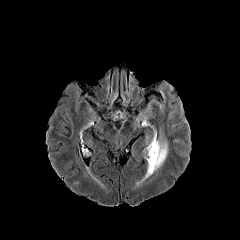
FLAIR magnetic resonance.
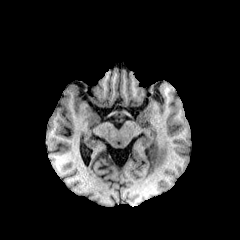
Same slice, T1-weighted magnetic resonance.
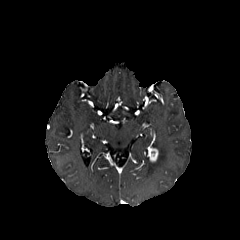
Post-contrast T1-weighted MRI.
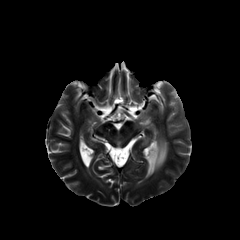
Same slice, T2-weighted MR.
The edema lies within 146,133,167,177. The enhancing tumor appears at 147,147,158,160.